Magnetic resonance 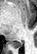

Segmented structures:
- posterior hippocampus: region(9, 40, 22, 47)